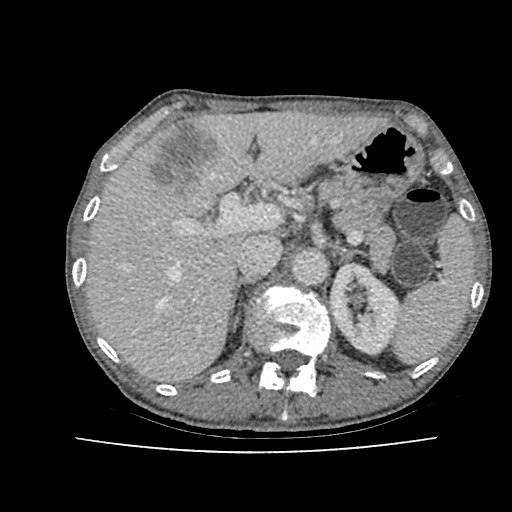

CT

<segmentation>
  <liver>rect(89, 112, 380, 379)</liver>
  <kidney>rect(331, 267, 398, 352)</kidney>
  <hepatic_lesion>rect(150, 123, 225, 195)</hepatic_lesion>
</segmentation>